CT image, Slice 164 of 212, Liver
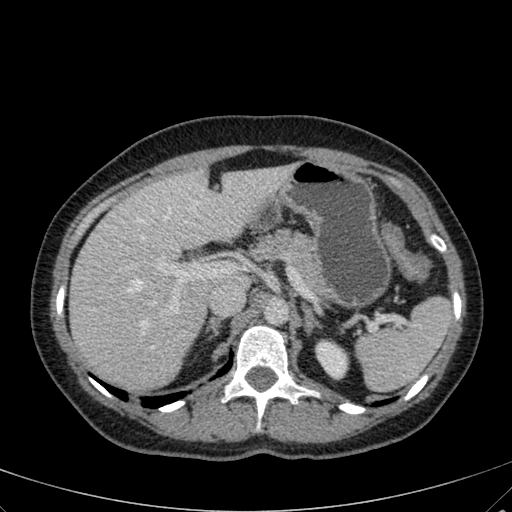 Liver at bbox=[69, 165, 293, 387].
Kidney at bbox=[317, 343, 345, 376].
Focal liver lesion at bbox=[201, 170, 209, 178].